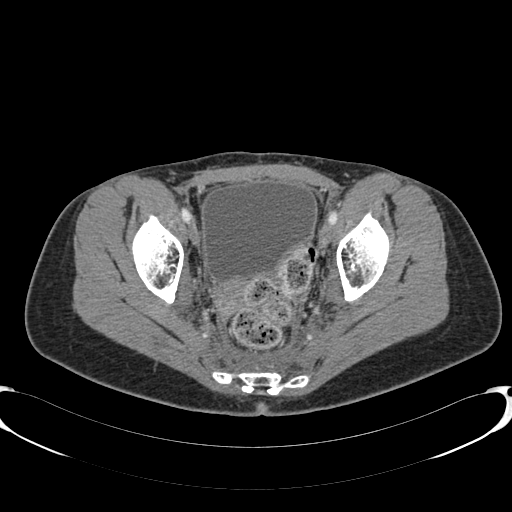

CT scan slice.
Urinary bladder at left=204, top=183, right=314, bottom=280.